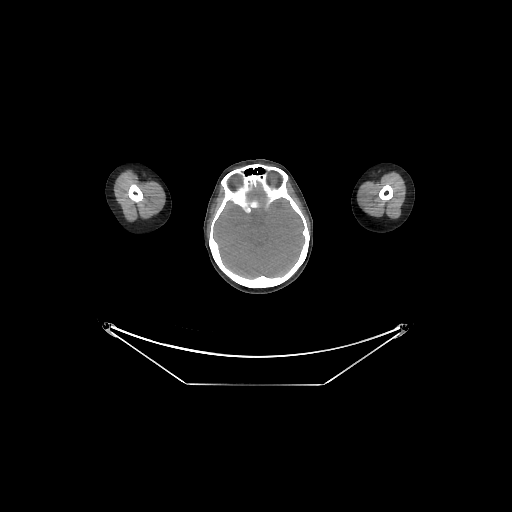
Head | CT scan slice
The brain is bounded by x1=214, y1=184, x2=303, y2=277.